Slice index 156. CT scan slice. Pelvis. 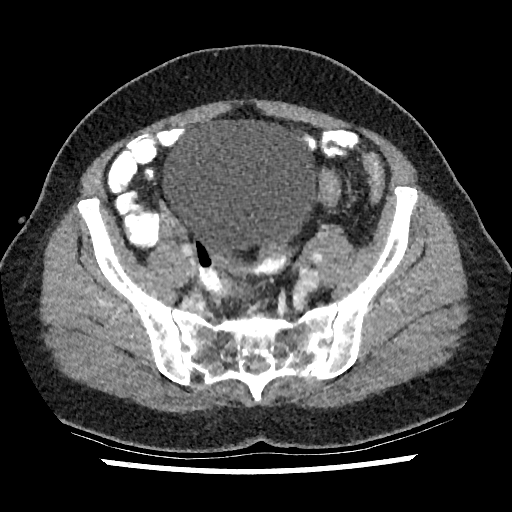 Segmented structures:
• urinary bladder: [163,119,317,262]